Image size 240x240; Head
FLAIR magnetic resonance.
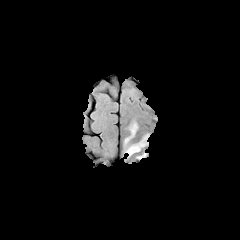
T1-weighted MR.
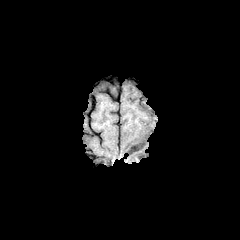
Post-contrast T1-weighted magnetic resonance.
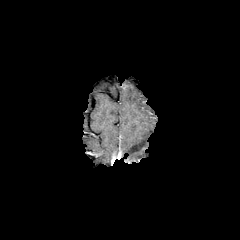
T2-weighted MRI.
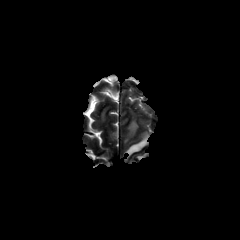
edema: x1=125 y1=134 x2=149 y2=157